Slice 377 of 677 | Abdomen | Computed tomography | Image size 512x512

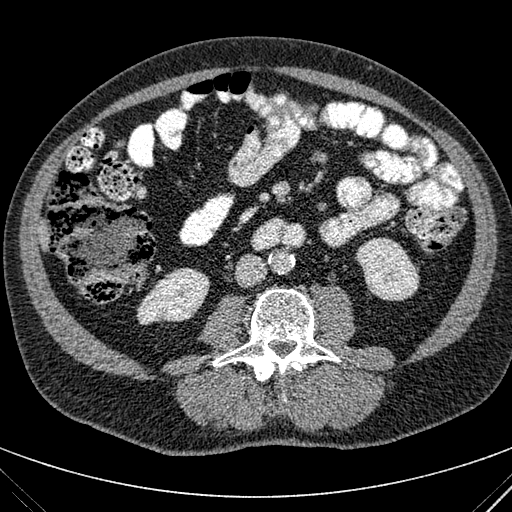

kidney: (137,268,208,324), (356,238,418,300) | liver: (39,223,47,250)